CT. Slice 41 of 95.

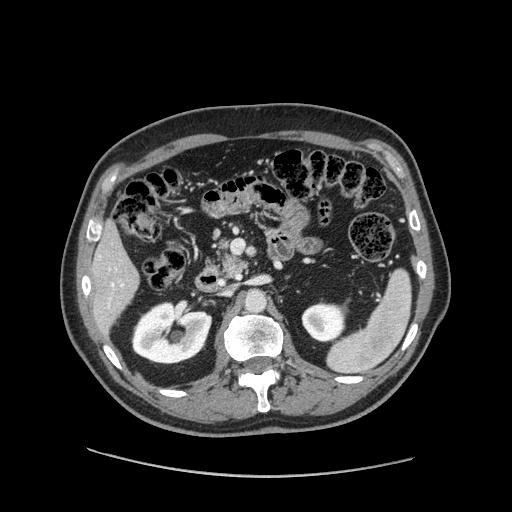

Pancreas = [x1=207, y1=241, x2=245, y2=276].